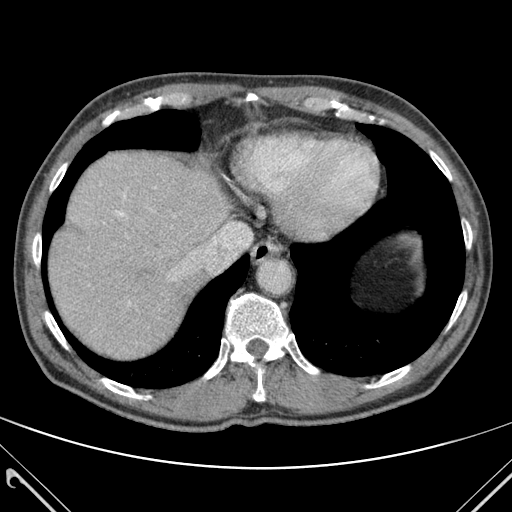

512x512 | CT

Liver: l=49, t=152, r=231, b=359.
Bone: l=448, t=292, r=466, b=327; l=254, t=368, r=264, b=400; l=103, t=111, r=119, b=124; l=50, t=164, r=66, b=190; l=45, t=312, r=67, b=348; l=102, t=378, r=142, b=398; l=431, t=152, r=451, b=179; l=245, t=94, r=257, b=100; l=204, t=294, r=318, b=378; l=463, t=222, r=471, b=247; l=33, t=234, r=41, b=265; l=367, t=366, r=409, b=387.
Lung: l=50, t=255, r=249, b=388; l=290, t=124, r=464, b=376; l=42, t=109, r=200, b=256.